Head, Slice 44 of 155
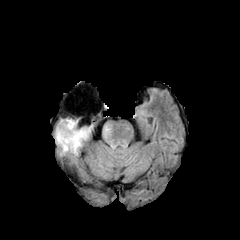
FLAIR MR image.
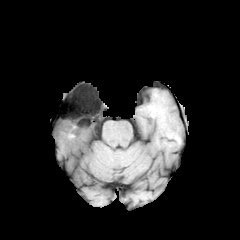
T1-weighted MR.
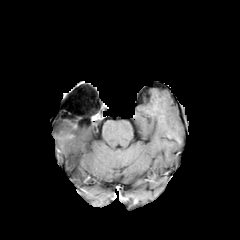
Post-contrast T1-weighted MR of the same slice.
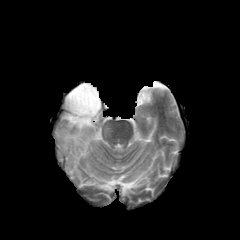
T2-weighted MRI of the same slice.
The edema is at rect(56, 118, 92, 156).